FLAIR MR image.
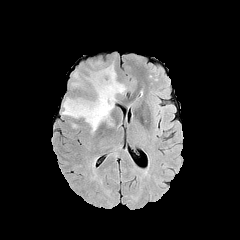
T1-weighted MR.
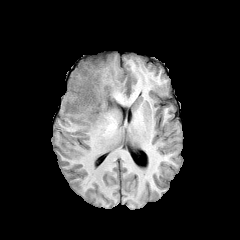
Post-contrast T1-weighted MRI.
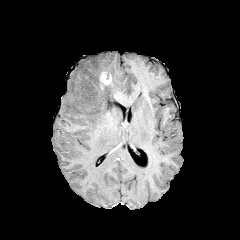
T2-weighted magnetic resonance.
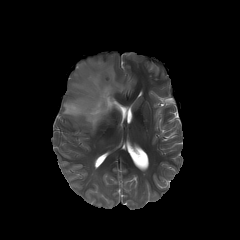
Image size 240x240
{
  "non-enhancing_tumor_core": [
    "x1=98 y1=72 x2=113 y2=91"
  ],
  "enhancing_tumor": [
    "x1=99 y1=73 x2=111 y2=85"
  ],
  "edema": [
    "x1=62 y1=63 x2=125 y2=133"
  ]
}